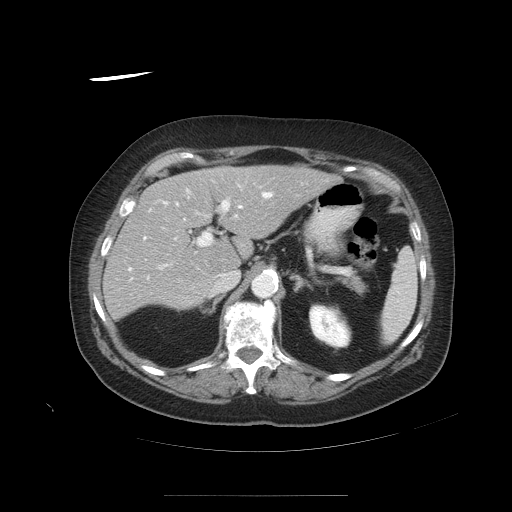 CT scan slice.

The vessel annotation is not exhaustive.
[15/19] hepatic vessel: 158:264:168:269, 175:203:177:205, 238:205:241:208, 261:192:271:198, 237:184:242:189, 161:227:163:228, 218:272:238:290, 234:215:236:217, 149:209:150:211, 185:188:189:198, 196:231:212:245, 129:278:131:280, 160:201:166:204, 220:198:229:211, 128:268:131:270 | liver tumor: 180:288:197:304